240x240; Field of view 240x240 mm; Brain
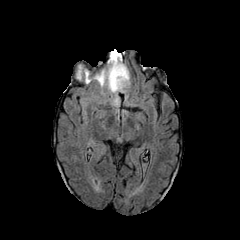
FLAIR MR image.
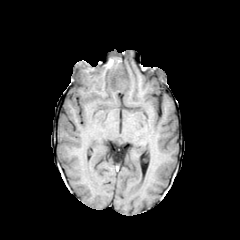
T1-weighted MRI of the same slice.
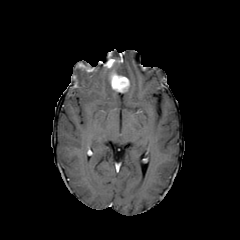
Post-contrast T1-weighted MRI of the same slice.
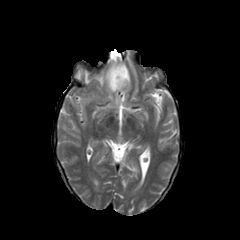
T2-weighted MR.
edema:
  - 76, 68, 124, 105
  - 114, 62, 130, 79
non-enhancing_tumor_core:
  - 100, 64, 110, 78
  - 116, 70, 127, 77
  - 78, 62, 94, 71
  - 111, 49, 120, 59
enhancing_tumor:
  - 104, 51, 129, 91